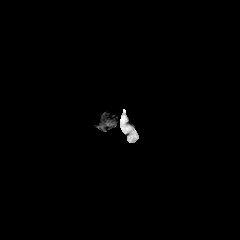
FLAIR MR.
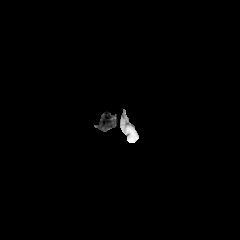
Same slice, T1-weighted MRI.
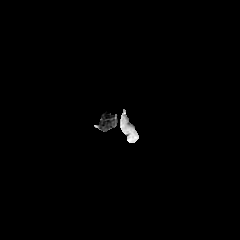
Post-contrast T1-weighted magnetic resonance.
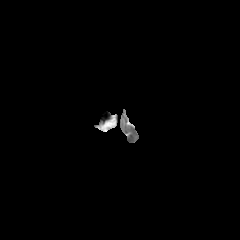
T2-weighted MR of the same slice.
Brain.
<segmentation>
  <edema>[120,109,127,123]</edema>
</segmentation>